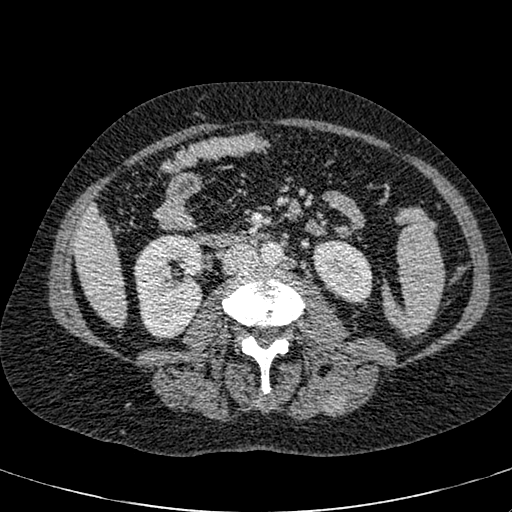
512x512. CT scan slice.

liver:
  - (75,205,125,322)
kidney:
  - (314,241,371,301)
  - (135,235,202,337)